Slice index 94; Field of view 240 mm wide, 1.00 mm slice spacing; Image size 240x240
FLAIR MRI.
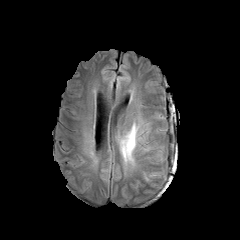
T1-weighted MR.
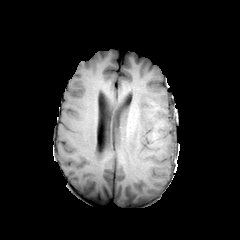
Post-contrast T1-weighted MRI.
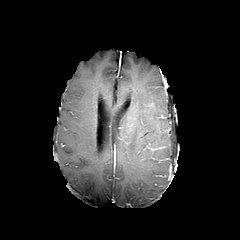
T2-weighted MR image.
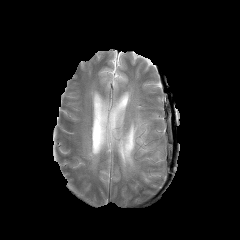
Findings:
* edema: {"x1": 119, "y1": 119, "x2": 161, "y2": 174}